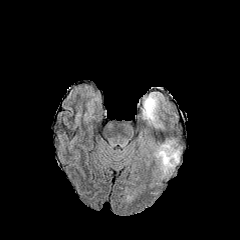
FLAIR magnetic resonance.
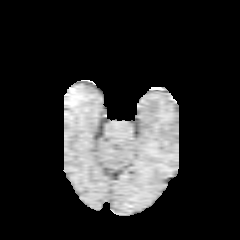
T1-weighted MRI.
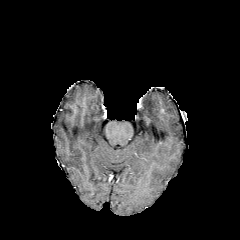
Post-contrast T1-weighted magnetic resonance.
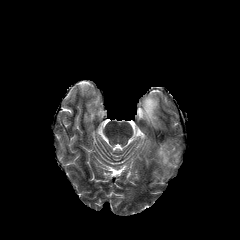
T2-weighted MR.
240x240 px.
Edema: bounding box region(141, 92, 166, 128); region(139, 132, 151, 146); region(154, 140, 182, 179).